Slice 54 of 122 | MRI | Heart

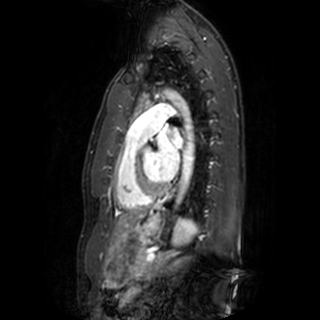 The left atrium is at <bbox>156, 128, 182, 180</bbox>.